Brain | Slice 65 of 155
FLAIR MRI.
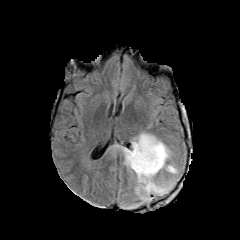
T1-weighted magnetic resonance.
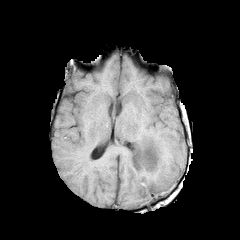
Post-contrast T1-weighted MR.
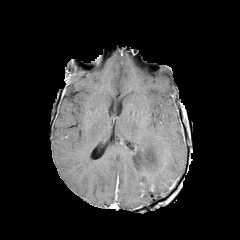
T2-weighted MR.
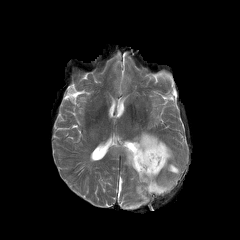
edema: 111 132 180 208